Image size 512x512; Thorax; Slice index 181; Computed tomography 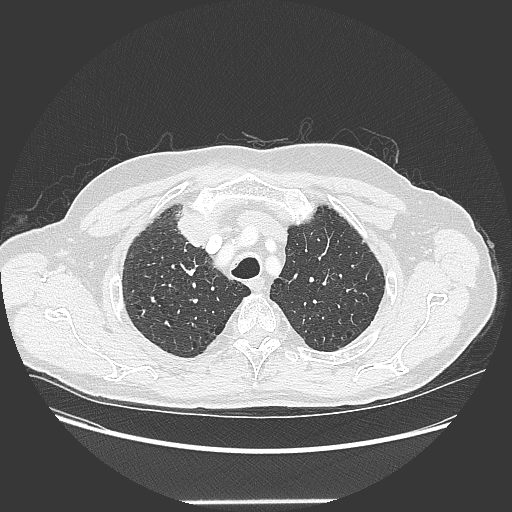

The lung tumor is bounded by box=[173, 205, 208, 248].